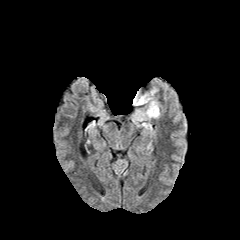
FLAIR MR image.
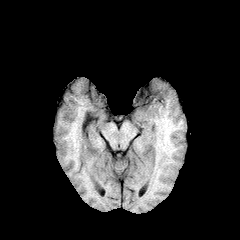
T1-weighted MR.
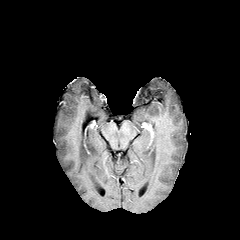
Post-contrast T1-weighted MR.
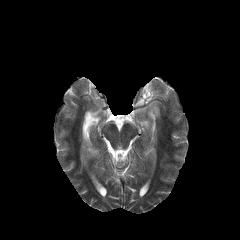
T2-weighted MRI.
The edema appears at (x1=132, y1=87, x2=160, y2=121).